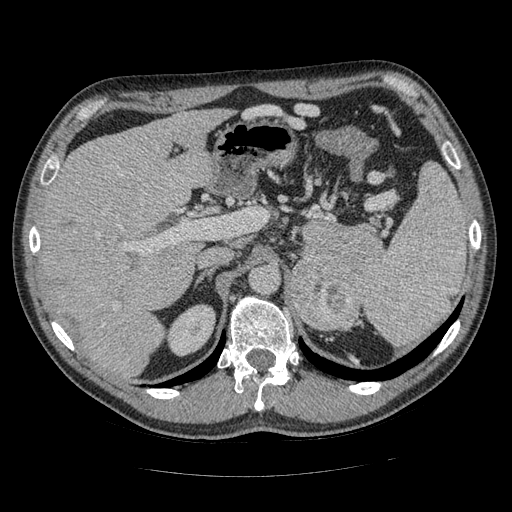

CT
pancreatic tumor: x1=291, y1=254, x2=364, y2=329 | pancreas: x1=303, y1=220, x2=379, y2=277